Slice 95/155 | Image width 240 mm | Head | 240x240
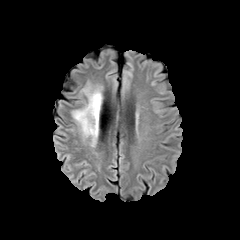
FLAIR MR.
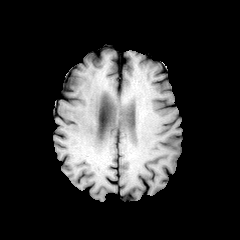
T1-weighted MR.
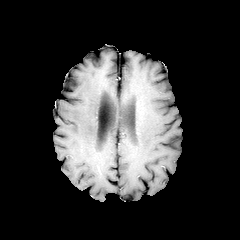
Post-contrast T1-weighted MR.
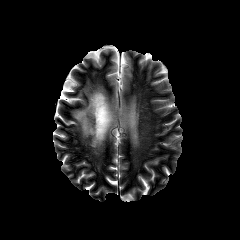
T2-weighted magnetic resonance.
{"edema": ["72, 82, 103, 146"]}